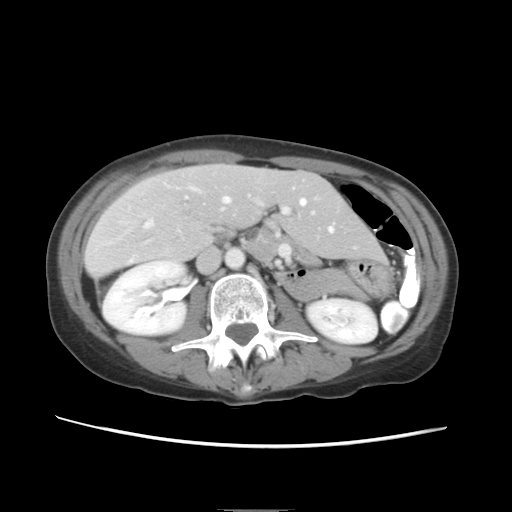
CT scan slice. Liver. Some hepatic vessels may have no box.
9 hepatic vessel regions are bounded by 282,207,288,213; 279,244,289,255; 165,182,166,185; 328,226,333,231; 223,196,229,201; 129,256,134,261; 300,198,305,204; 145,219,152,226; 190,186,198,190.